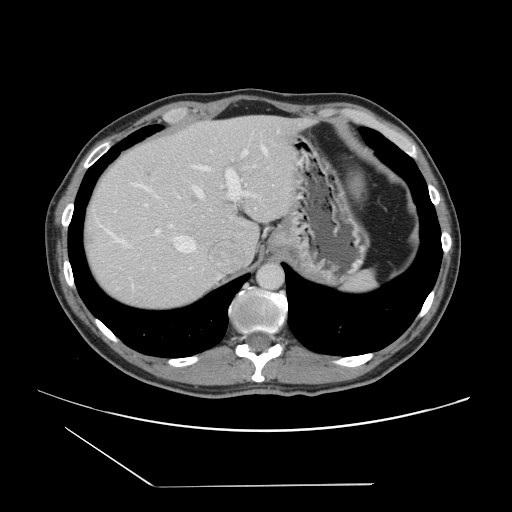
Computed tomography; Abdomen
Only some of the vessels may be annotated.
Liver tumor: bounding box bbox(190, 197, 197, 204).
Top 15 of 19 hepatic vessel regions: bounding box bbox(123, 241, 126, 243); bbox(173, 238, 177, 245); bbox(96, 218, 97, 220); bbox(249, 193, 256, 196); bbox(153, 193, 156, 197); bbox(185, 237, 192, 240); bbox(237, 176, 241, 185); bbox(129, 181, 145, 188); bbox(132, 285, 133, 287); bbox(261, 142, 266, 152); bbox(169, 225, 172, 226); bbox(114, 237, 117, 241); bbox(221, 183, 228, 190); bbox(193, 186, 202, 196); bbox(235, 196, 239, 199).